Field of view 240 mm wide, 1.00 mm slice spacing
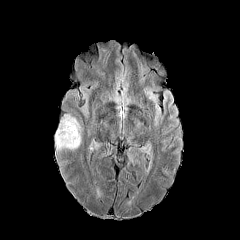
FLAIR MR.
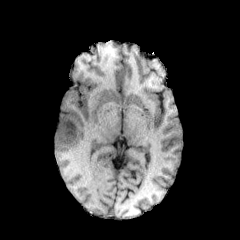
T1-weighted MR.
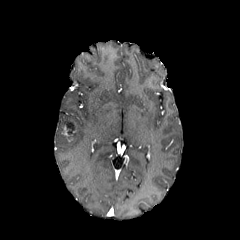
Post-contrast T1-weighted MRI.
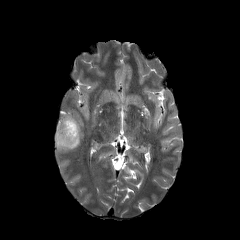
T2-weighted MR image.
non-enhancing tumor core: [64, 119, 77, 139] | edema: [80, 90, 88, 105], [55, 114, 81, 150]